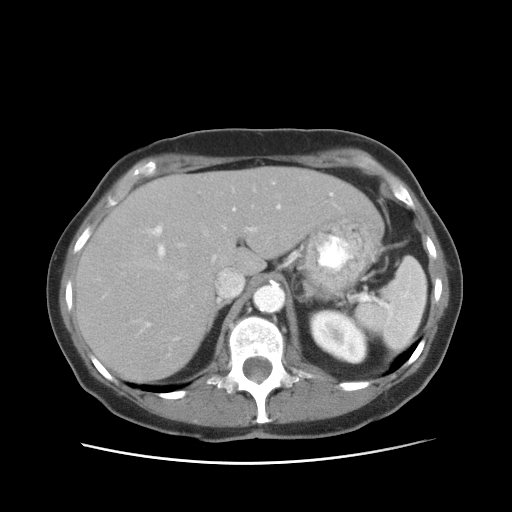 CT image

<segmentation>
  <spleen><box>358,257,426,348</box></spleen>
</segmentation>